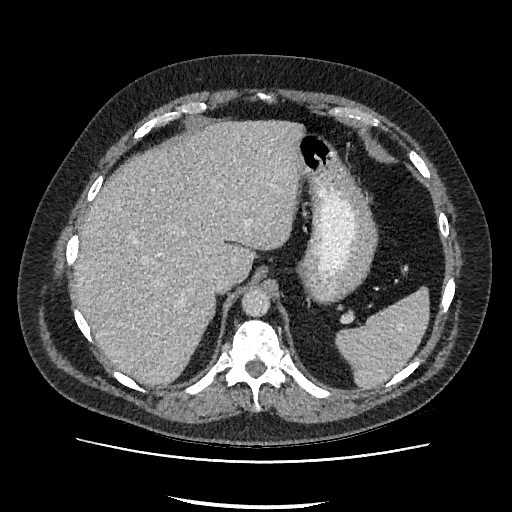 CT image
The liver is located at left=76, top=121, right=302, bottom=384.